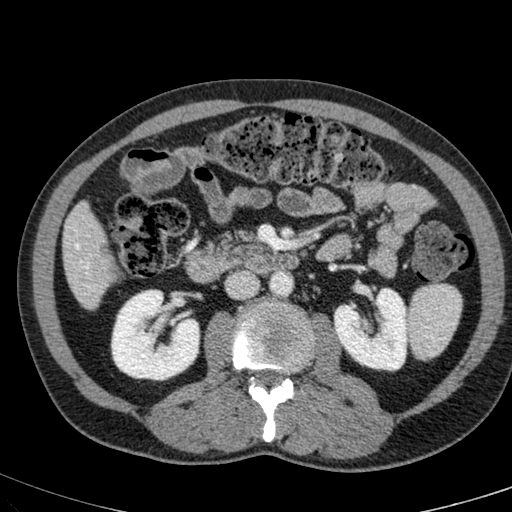
512x512; CT image; Liver
hepatic_lesion:
  - rect(98, 242, 113, 256)
kidney:
  - rect(112, 291, 198, 379)
  - rect(335, 289, 406, 369)
liver:
  - rect(63, 204, 112, 305)